FLAIR MRI.
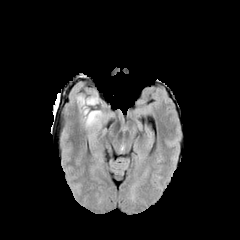
T1-weighted MRI.
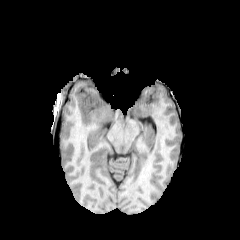
Post-contrast T1-weighted MRI.
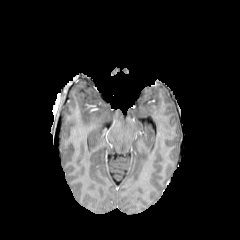
T2-weighted magnetic resonance.
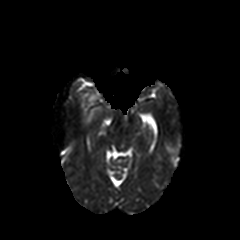
240x240.
<segmentation>
  <edema><bbox>77, 90, 106, 125</bbox></edema>
</segmentation>